Slice index 59 | 240x240 | Field of view 240 mm wide, 1.00 mm slice spacing | Brain
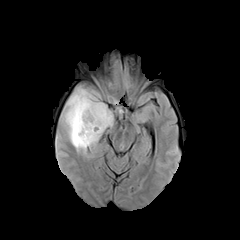
FLAIR MR.
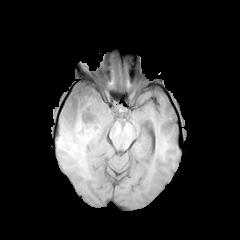
T1-weighted MRI.
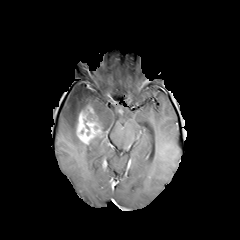
Same slice, post-contrast T1-weighted magnetic resonance.
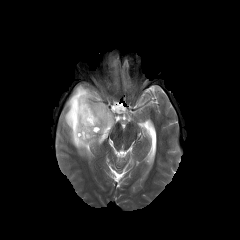
Same slice, T2-weighted MR image.
Annotated regions:
• edema: 55, 133, 64, 160; 59, 85, 113, 154
• enhancing tumor: 76, 112, 103, 144
• non-enhancing tumor core: 82, 108, 97, 121